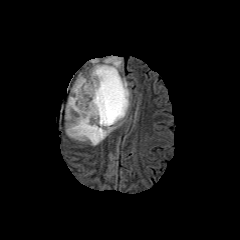
FLAIR MRI.
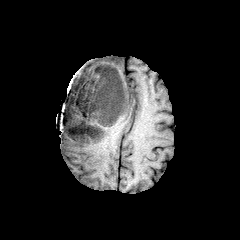
T1-weighted MR image.
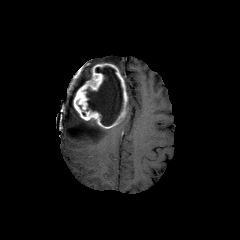
Post-contrast T1-weighted MR of the same slice.
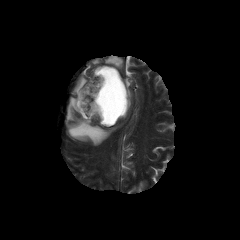
T2-weighted magnetic resonance.
240x240 | Brain
Segmented structures:
• edema: (100, 55, 123, 71), (65, 58, 117, 146), (123, 77, 133, 109)
• enhancing tumor: (73, 62, 128, 128)
• non-enhancing tumor core: (86, 67, 123, 125)